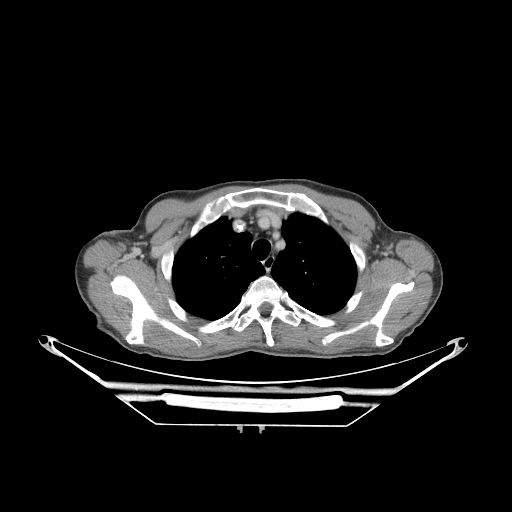

Thorax, 512x512 px, CT image
Lung at (172,216,263,320), (272,212,357,314).
Bone at (355,246,364,269), (201,203,217,223), (324,323,365,343), (162,257,171,279), (111,276,156,343), (347,292,361,311), (200,276,334,345), (371,282,413,345), (162,319,195,341), (169,299,185,319), (225,188,320,215).